Brain, Slice 62 of 155, 240x240 px
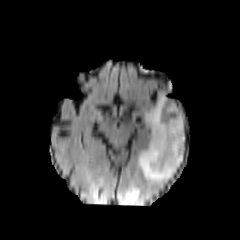
FLAIR MRI.
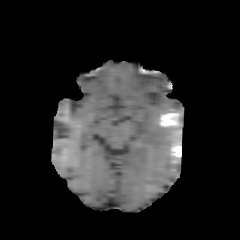
T1-weighted MR image.
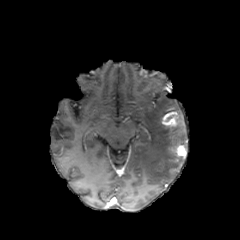
Post-contrast T1-weighted magnetic resonance.
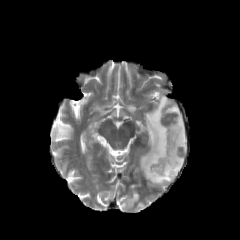
T2-weighted MRI.
edema: (x1=179, y1=121, x2=185, y2=144), (x1=125, y1=192, x2=139, y2=204), (x1=137, y1=92, x2=184, y2=185) | enhancing tumor: (x1=162, y1=111, x2=180, y2=127), (x1=172, y1=141, x2=187, y2=161) | non-enhancing tumor core: (x1=170, y1=116, x2=184, y2=158)